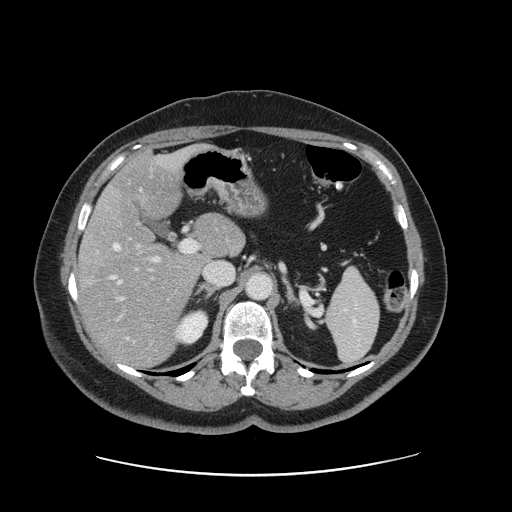
512x512 px; CT slice

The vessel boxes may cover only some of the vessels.
8 hepatic vessel regions appear at [x1=138, y1=245, x2=139, y2=247], [x1=117, y1=297, x2=122, y2=300], [x1=153, y1=257, x2=159, y2=261], [x1=127, y1=337, x2=129, y2=338], [x1=111, y1=275, x2=115, y2=278], [x1=114, y1=243, x2=119, y2=249], [x1=118, y1=280, x2=121, y2=283], [x1=136, y1=268, x2=137, y2=270].